FLAIR MR image.
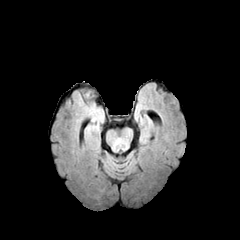
T1-weighted magnetic resonance.
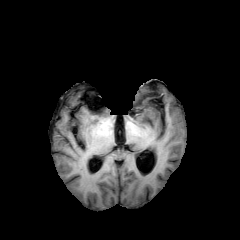
Post-contrast T1-weighted magnetic resonance.
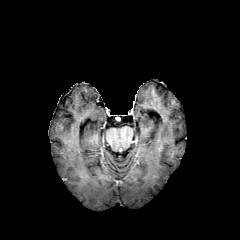
T2-weighted MRI.
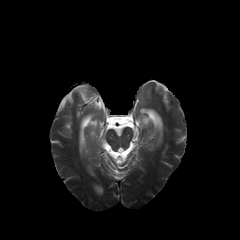
240x240 px
edema:
  - 141:131:149:143
  - 140:115:152:128